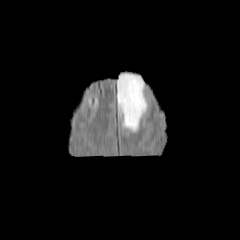
FLAIR MR.
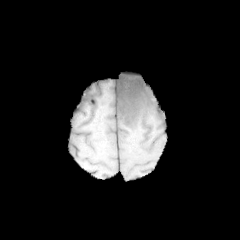
T1-weighted MR image.
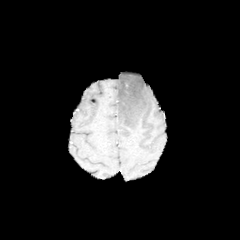
Post-contrast T1-weighted magnetic resonance of the same slice.
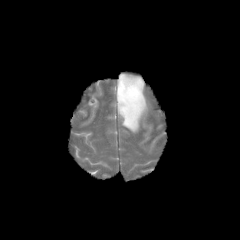
T2-weighted MR.
Image size 240x240.
{"edema": ["<bbox>117, 72, 146, 131</bbox>"]}